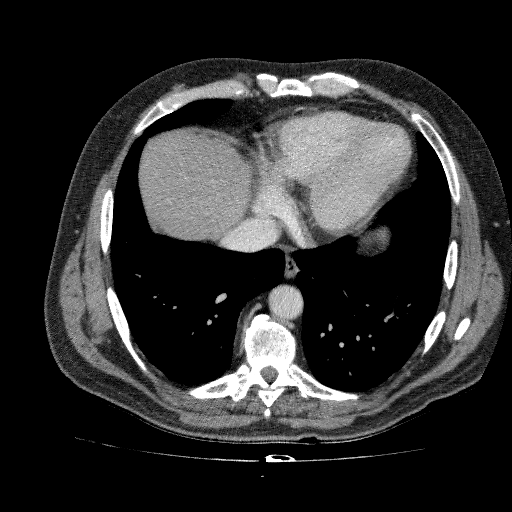 CT image; Liver
The liver is located at l=139, t=130, r=253, b=240.